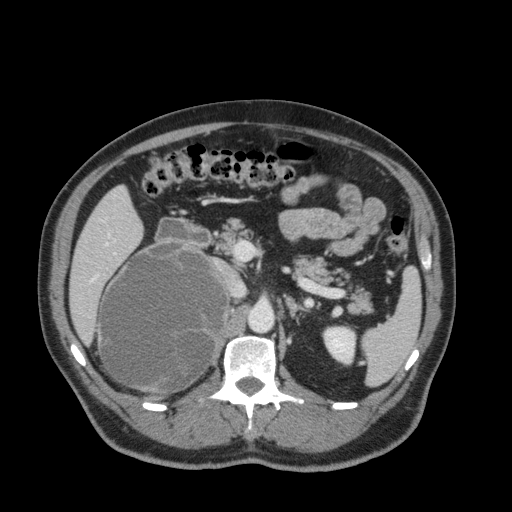
Computed tomography
The liver is located at box(70, 187, 141, 343). The kidney is at box(324, 327, 354, 363).